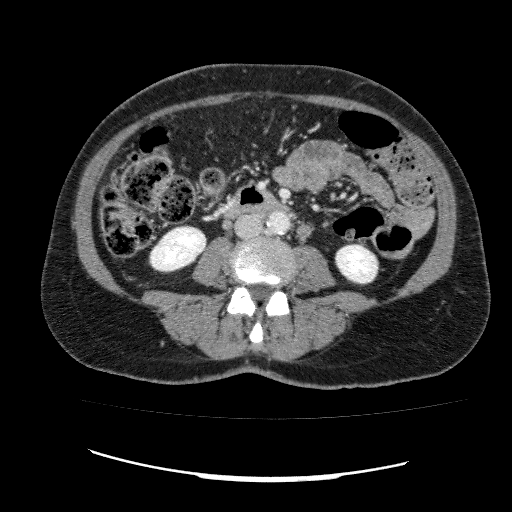
CT
Annotated regions:
• kidney: [x1=150, y1=227, x2=205, y2=270], [x1=336, y1=245, x2=377, y2=282]